FLAIR MRI.
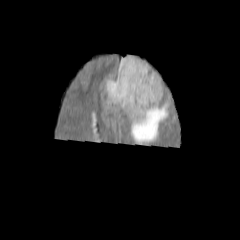
T1-weighted MR.
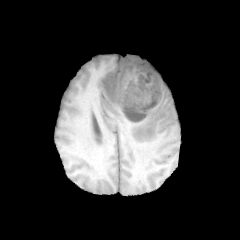
Post-contrast T1-weighted MR image.
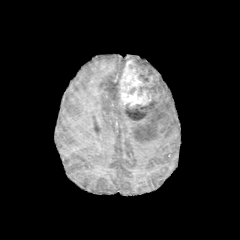
T2-weighted MRI.
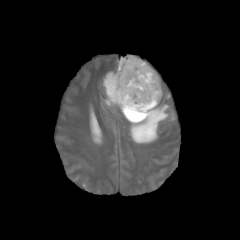
The enhancing tumor is located at box(118, 59, 155, 107). 2 non-enhancing tumor core regions appear at box(124, 56, 162, 120); box(106, 82, 120, 101). 2 edema regions are located at box(102, 54, 141, 106); box(121, 88, 169, 142).